Slice 73/155, Head
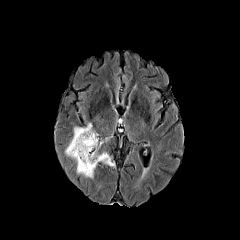
FLAIR MR.
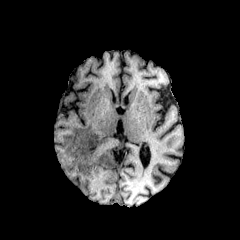
Same slice, T1-weighted MRI.
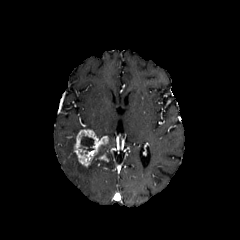
Post-contrast T1-weighted MR image.
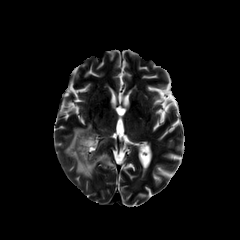
T2-weighted MR image.
<segmentation>
  <edema>65 127 114 178</edema>
  <non-enhancing_tumor_core>81 136 94 154</non-enhancing_tumor_core>
  <enhancing_tumor>73 129 108 167</enhancing_tumor>
</segmentation>